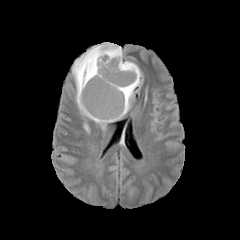
FLAIR MR.
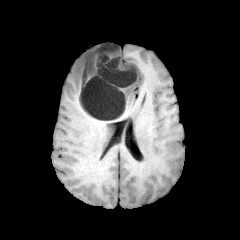
Same slice, T1-weighted magnetic resonance.
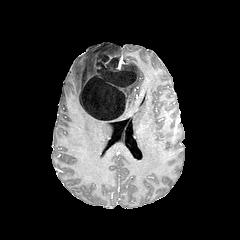
Same slice, post-contrast T1-weighted MRI.
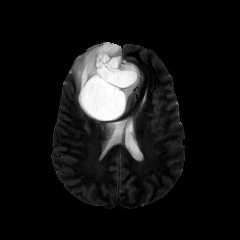
T2-weighted MRI.
The enhancing tumor is located at 118, 55, 126, 69. The non-enhancing tumor core lies within 79, 44, 137, 121. 2 edema regions appear at 71, 45, 113, 131; 120, 60, 143, 117.